Brain, Image width 240 mm, 240x240
FLAIR MRI.
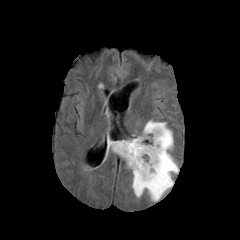
T1-weighted MRI.
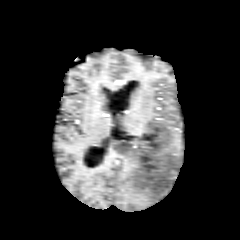
Post-contrast T1-weighted MRI.
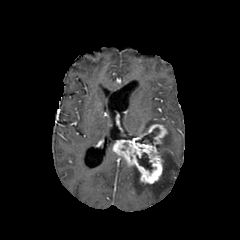
T2-weighted MR image.
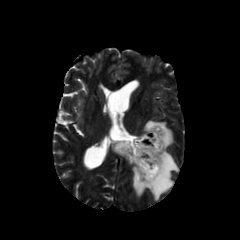
Edema: bounding box x1=107, y1=134, x2=114, y2=151; x1=129, y1=119, x2=179, y2=201.
Non-enhancing tumor core: bounding box x1=137, y1=153, x2=153, y2=171; x1=136, y1=128, x2=159, y2=144.
Enhancing tumor: bounding box x1=112, y1=124, x2=168, y2=184.